Field of view 240x240 mm | Brain
FLAIR MR image.
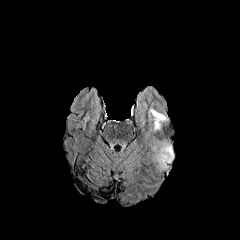
T1-weighted MR.
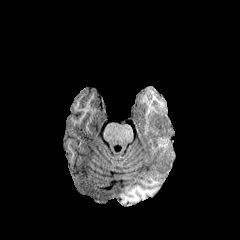
Post-contrast T1-weighted MR.
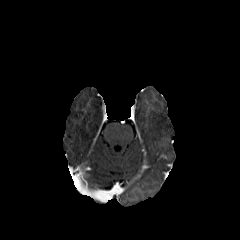
T2-weighted MR image.
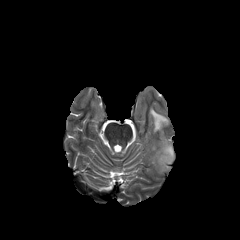
{
  "edema": [
    "<bbox>149, 108, 168, 132</bbox>",
    "<bbox>150, 138, 174, 170</bbox>"
  ]
}